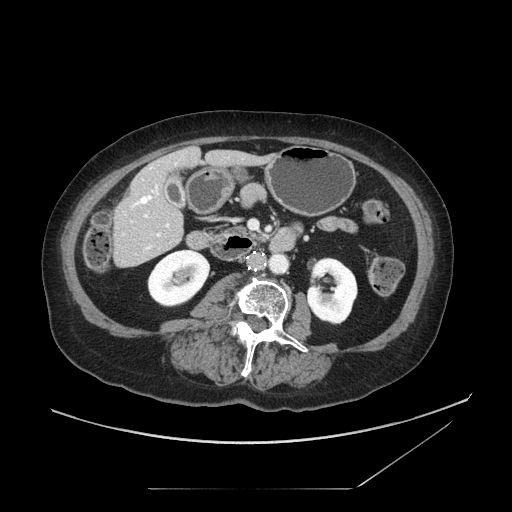
Abdomen, Computed tomography
Pancreas — l=232, t=227, r=243, b=232.